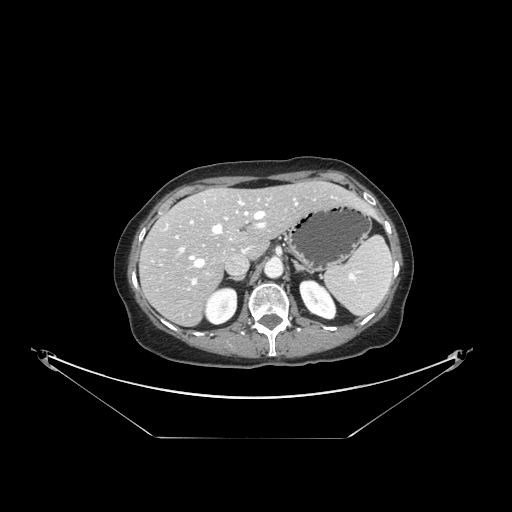 512x512. Computed tomography.

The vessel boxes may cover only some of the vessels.
Hepatic vessel: [x1=193, y1=280, x2=195, y2=282], [x1=180, y1=248, x2=183, y2=251], [x1=213, y1=225, x2=220, y2=232], [x1=255, y1=212, x2=263, y2=218], [x1=258, y1=223, x2=263, y2=226].